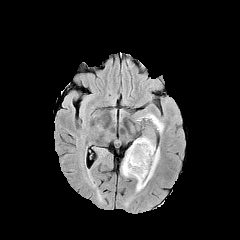
FLAIR magnetic resonance.
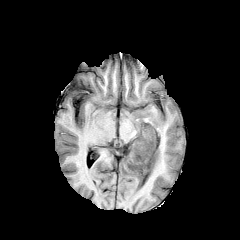
T1-weighted MR.
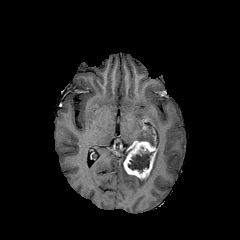
Post-contrast T1-weighted MR image of the same slice.
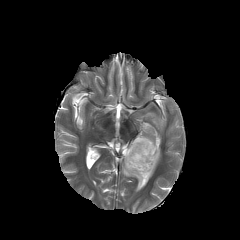
T2-weighted MRI.
Head
Non-enhancing tumor core = x1=128 y1=146 x2=155 y2=173.
Enhancing tumor = x1=123 y1=141 x2=157 y2=178.
Edema = x1=136 y1=113 x2=164 y2=134, x1=136 y1=146 x2=159 y2=191, x1=120 y1=165 x2=131 y2=176, x1=134 y1=135 x2=155 y2=146.